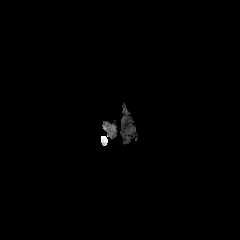
FLAIR magnetic resonance.
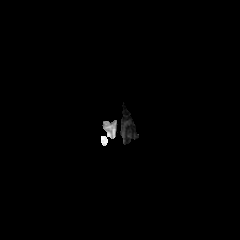
Same slice, T1-weighted magnetic resonance.
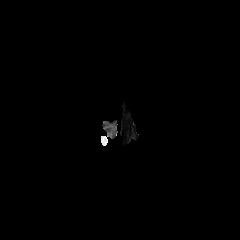
Post-contrast T1-weighted magnetic resonance.
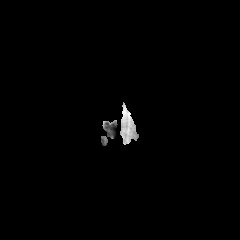
Same slice, T2-weighted magnetic resonance.
240x240 px
The enhancing tumor appears at [101, 136, 107, 145].